Head
FLAIR MRI.
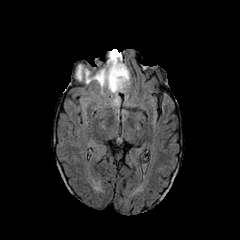
T1-weighted MR.
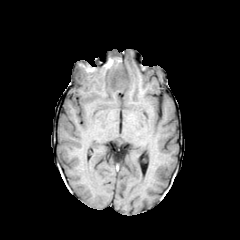
Post-contrast T1-weighted MR image.
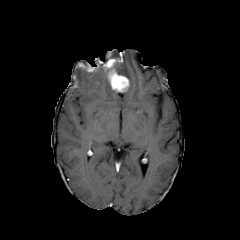
T2-weighted magnetic resonance.
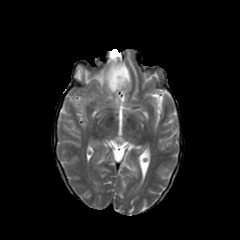
{"edema": ["74:64:126:106", "116:62:131:84"], "non-enhancing_tumor_core": ["111:49:120:58", "114:63:127:77", "90:62:109:84"], "enhancing_tumor": ["103:51:129:91"]}